Field of view 424x424 mm | Computed tomography | Image size 512x512

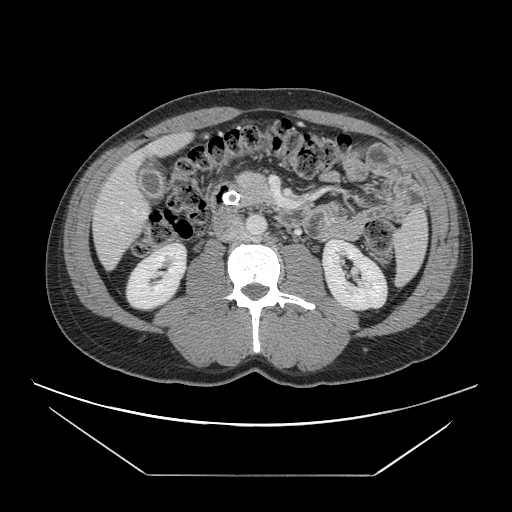 Annotated regions:
* pancreas: <box>238,172,267,205</box>